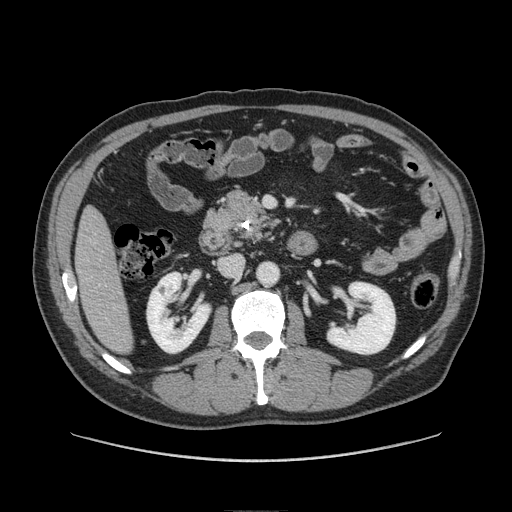

CT slice, Image size 512x512, Abdomen

<segmentation>
  <pancreas>[201,187,280,250]</pancreas>
</segmentation>